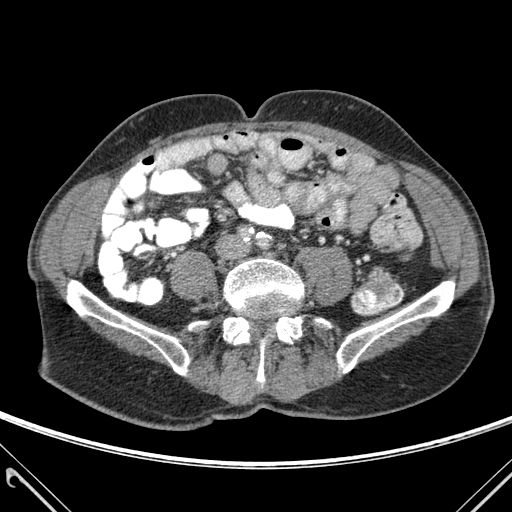
CT image

<segmentation>
  <bone>x1=67, y1=280, x2=189, y2=374; x1=316, y1=319, x2=330, y2=326; x1=257, y1=340, x2=264, y2=382; x1=189, y1=321, x2=204, y2=329; x1=337, y1=281, x2=454, y2=372; x1=224, y1=259, x2=303, y2=342; x1=223, y1=317, x2=250, y2=344</bone>
</segmentation>